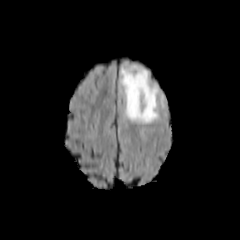
FLAIR MRI.
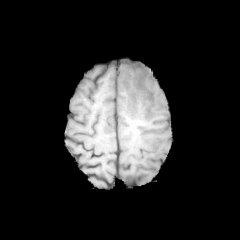
Same slice, T1-weighted MR.
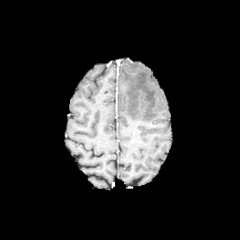
Post-contrast T1-weighted MR.
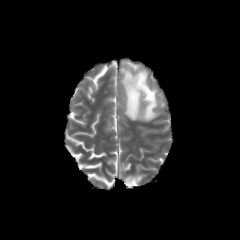
T2-weighted MR image.
Brain
<segmentation>
  <edema><box>120,65,159,123</box></edema>
</segmentation>